Slice 91 of 461; Pelvis; CT scan slice
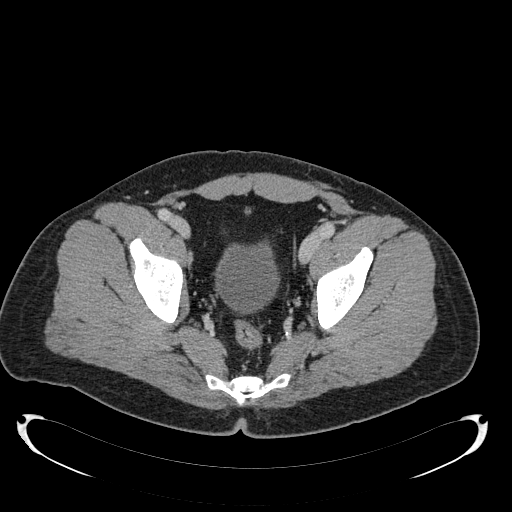
Urinary bladder at <box>214,240,279,314</box>.